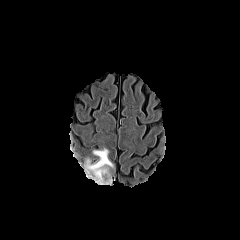
FLAIR MR image.
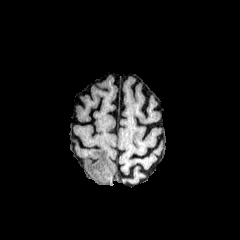
T1-weighted MR image of the same slice.
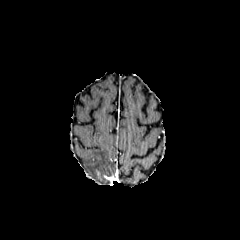
Post-contrast T1-weighted MRI.
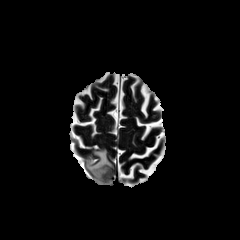
T2-weighted magnetic resonance.
Brain. Image size 240x240.
edema:
  - 85,150,113,185